Head. Field of view 240 mm wide, 1.00 mm slice spacing.
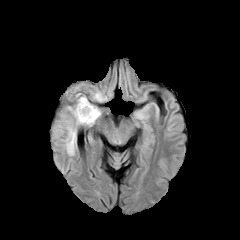
FLAIR MR image.
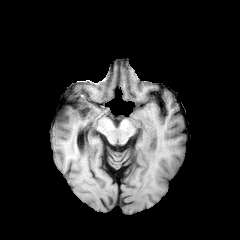
T1-weighted MRI of the same slice.
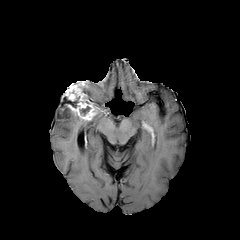
Post-contrast T1-weighted MRI.
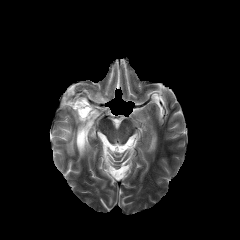
Same slice, T2-weighted MRI.
<segmentation>
  <enhancing_tumor>{"x1": 65, "y1": 82, "x2": 97, "y2": 120}</enhancing_tumor>
  <edema>{"x1": 88, "y1": 87, "x2": 106, "y2": 102}, {"x1": 55, "y1": 107, "x2": 100, "y2": 155}</edema>
  <non-enhancing_tumor_core>{"x1": 80, "y1": 82, "x2": 98, "y2": 106}, {"x1": 64, "y1": 96, "x2": 77, "y2": 113}</non-enhancing_tumor_core>
</segmentation>